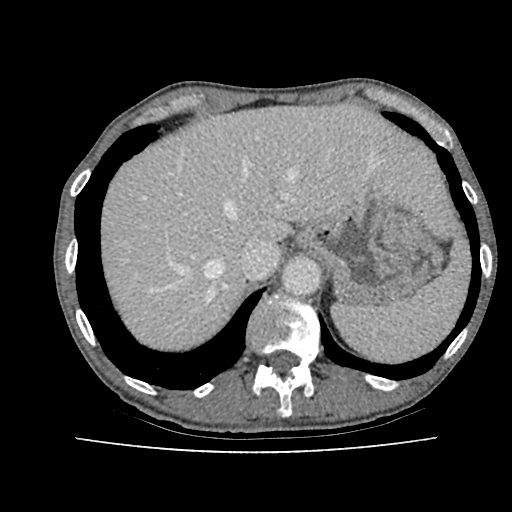
CT image

Liver at bbox=[100, 105, 451, 349].